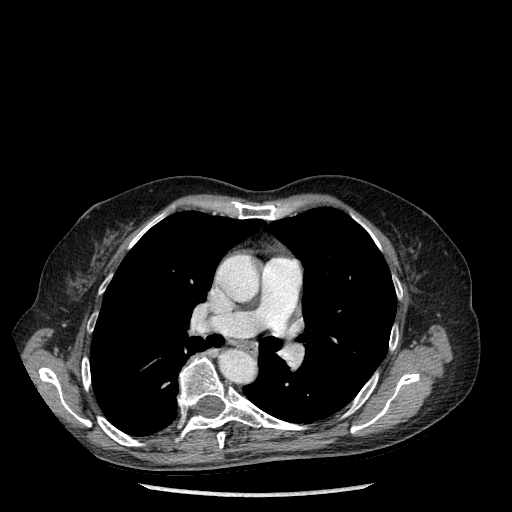

Thorax; Computed tomography
{
  "lung": [
    "left=243, top=207, right=396, bottom=422",
    "left=90, top=211, right=262, bottom=436"
  ],
  "bone": [
    "left=176, top=355, right=305, bottom=441",
    "left=97, top=416, right=143, bottom=446",
    "left=350, top=372, right=419, bottom=433",
    "left=343, top=373, right=378, bottom=417",
    "left=99, top=276, right=110, bottom=293",
    "left=393, top=276, right=402, bottom=298",
    "left=231, top=201, right=282, bottom=219",
    "left=389, top=326, right=398, bottom=350",
    "left=128, top=212, right=165, bottom=248",
    "left=217, top=432, right=224, bottom=448",
    "left=87, top=315, right=95, bottom=331",
    "left=357, top=219, right=381, bottom=249",
    "left=39, top=367, right=91, bottom=426",
    "left=81, top=357, right=90, bottom=390"
  ]
}